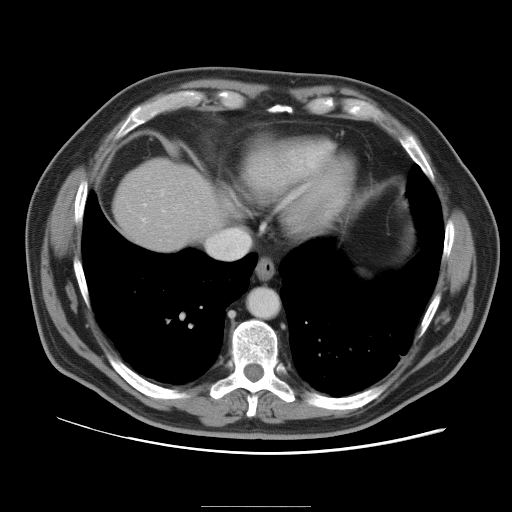
512x512 px; Computed tomography
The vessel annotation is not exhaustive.
Hepatic vessel — 142,218,145,221; 161,189,164,195; 143,204,145,205.